Brain | Image width 240 mm | Slice 37 of 155
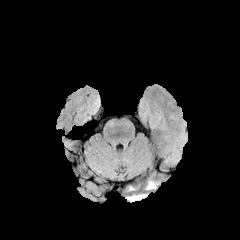
FLAIR MRI.
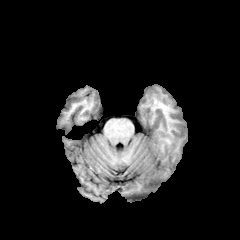
T1-weighted magnetic resonance of the same slice.
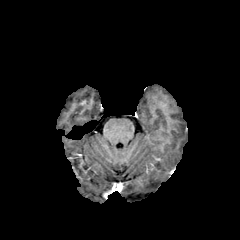
Post-contrast T1-weighted MR image.
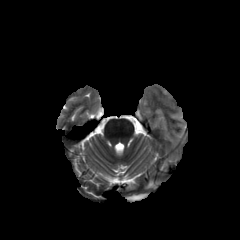
T2-weighted MRI of the same slice.
{
  "edema": [
    "125, 193, 148, 201",
    "146, 180, 159, 189"
  ]
}